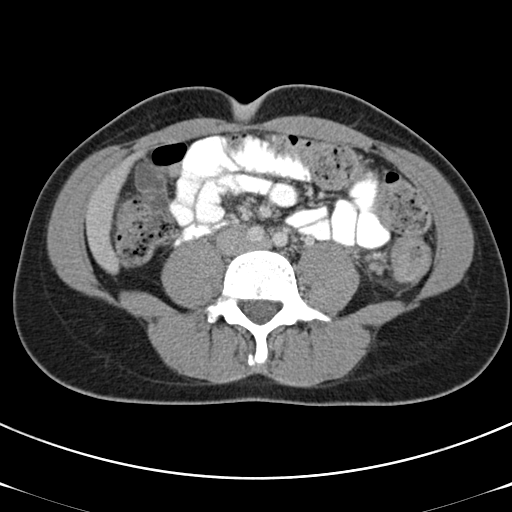 Image size 512x512; CT slice
The colon tumor is at (x1=391, y1=237, x2=431, y2=281).